MR 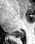
posterior_hippocampus:
  - (8,30,23,37)